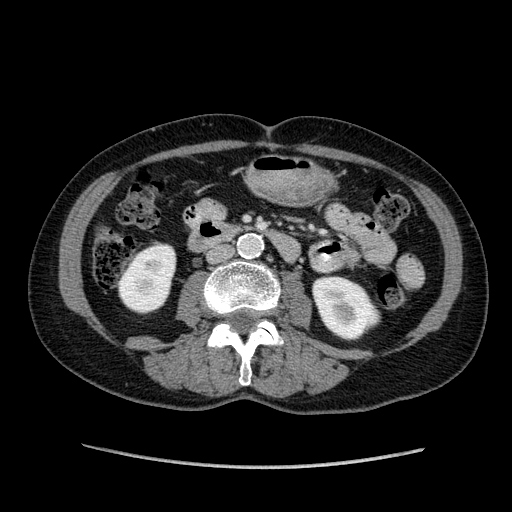
CT slice, Abdomen
- kidney: left=313, top=277, right=376, bottom=338; left=119, top=245, right=174, bottom=311